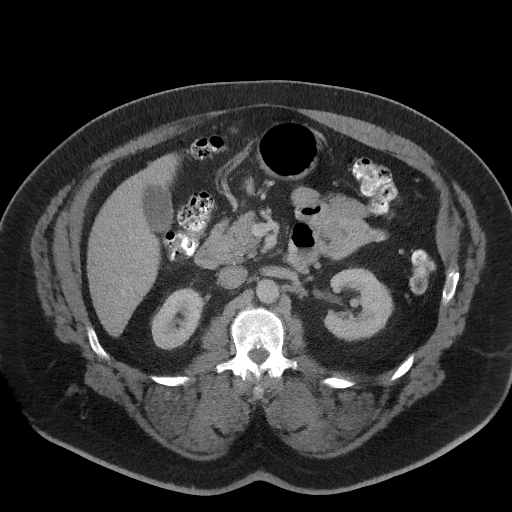

Abdomen; Computed tomography; Image size 512x512
<segmentation>
  <pancreas>rect(195, 213, 258, 269)</pancreas>
</segmentation>